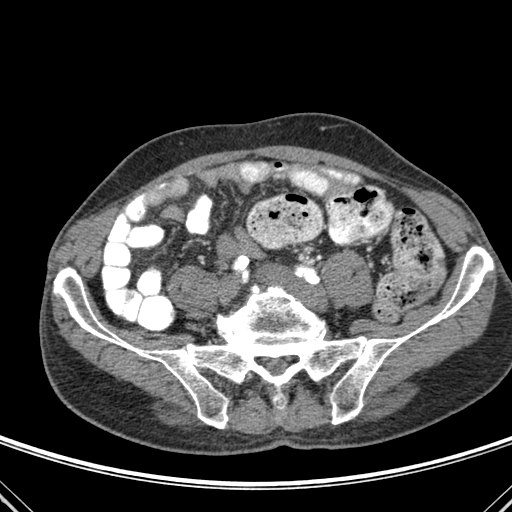

512x512; Computed tomography
<segmentation>
  <bone><bbox>53, 246, 493, 428</bbox></bone>
</segmentation>